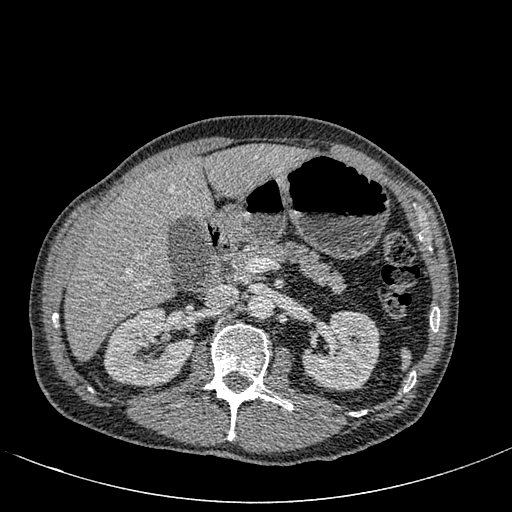
Computed tomography | Abdomen | 512x512 px
• kidney: bbox(104, 308, 193, 385); bbox(302, 311, 378, 390)
• liver: bbox(65, 145, 315, 360)